CT scan slice. 512x512. Slice 69 of 86.

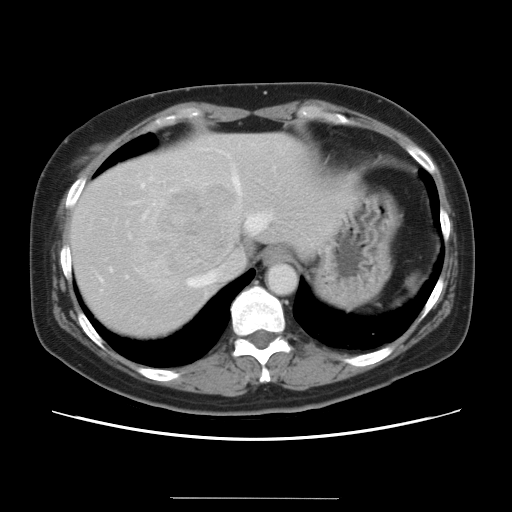 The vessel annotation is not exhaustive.
The liver tumor is bounded by [151, 185, 241, 271]. 15 hepatic vessel regions are bounded by [199, 148, 212, 150], [99, 277, 101, 281], [128, 235, 130, 237], [225, 154, 228, 156], [232, 176, 240, 195], [110, 269, 111, 271], [125, 276, 126, 277], [187, 269, 234, 287], [150, 178, 151, 179], [126, 222, 127, 223], [136, 270, 141, 271], [141, 185, 143, 187], [247, 214, 270, 231], [143, 212, 146, 219], [132, 203, 135, 203].